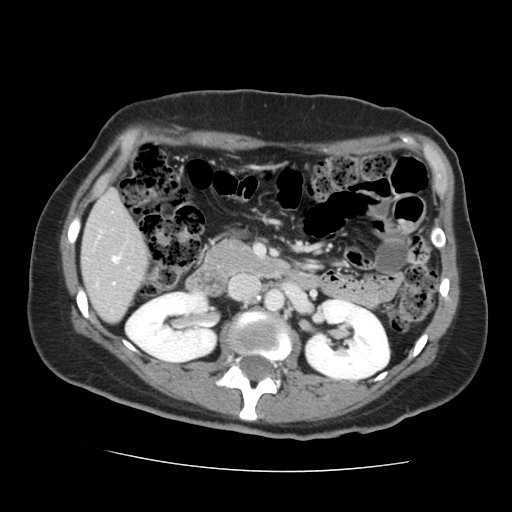

Liver; CT slice
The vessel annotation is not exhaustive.
The hepatic vessel appears at (112,256,119,262).